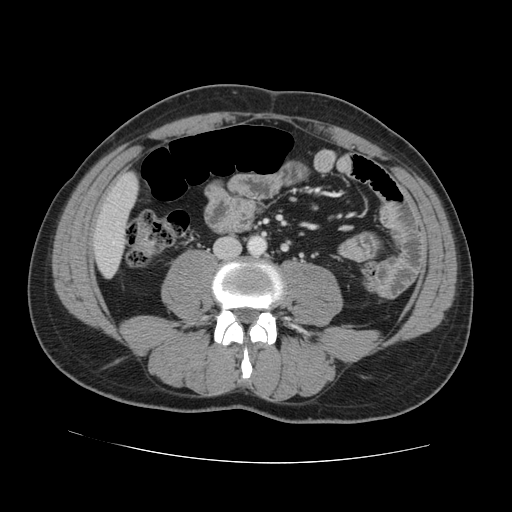 Image size 512x512. Computed tomography.

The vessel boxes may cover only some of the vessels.
hepatic vessel: [112,241,114,243]